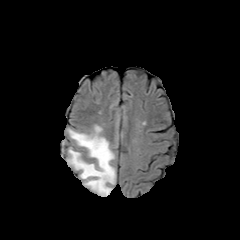
FLAIR MRI.
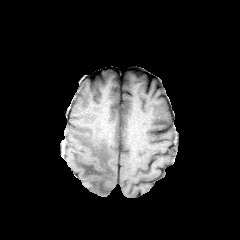
Same slice, T1-weighted magnetic resonance.
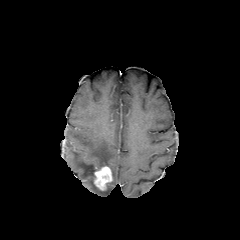
Post-contrast T1-weighted MR image.
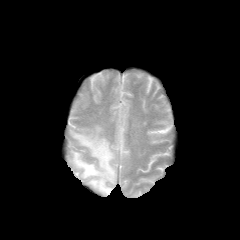
T2-weighted MR of the same slice.
edema: (68, 126, 116, 195) | enhancing tumor: (94, 166, 112, 189)